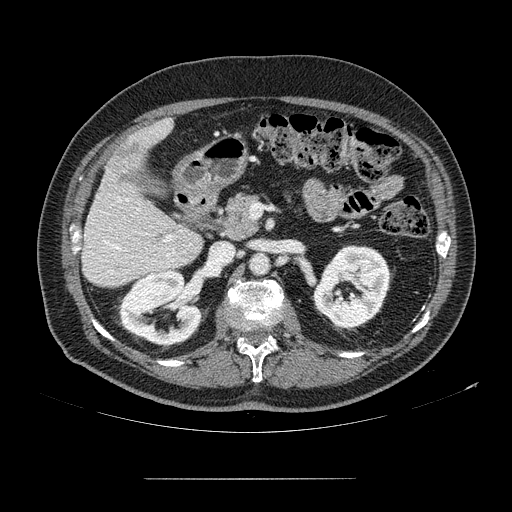
CT. Abdomen.

{"pancreas": ["box(213, 191, 261, 242)"]}